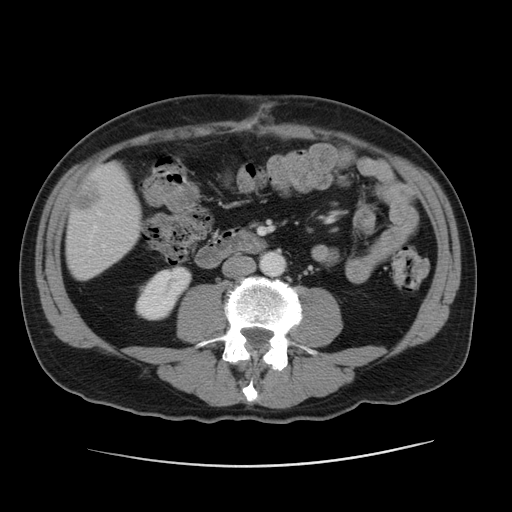

CT scan slice.

Hepatic lesion: bounding box <bbox>72, 182, 100, 210</bbox>.
Kidney: bounding box <bbox>137, 268, 189, 318</bbox>.
Liver: bounding box <bbox>66, 166, 141, 278</bbox>.